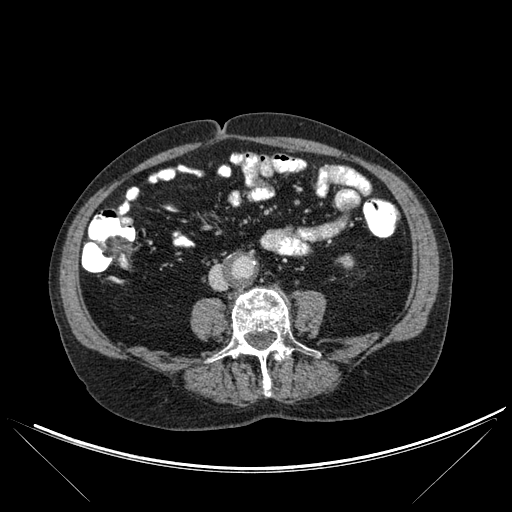 CT slice.

Annotated regions:
- kidney: x1=341, y1=256, x2=352, y2=266
- bone: x1=220, y1=288, x2=306, y2=395